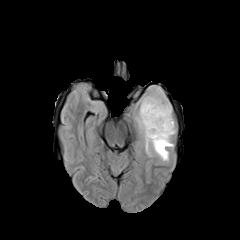
FLAIR magnetic resonance.
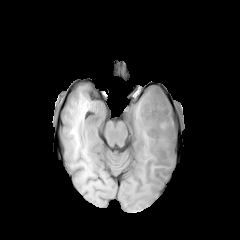
T1-weighted MRI.
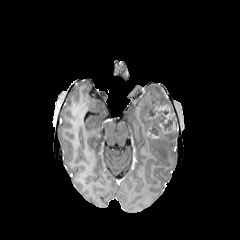
Post-contrast T1-weighted MR image.
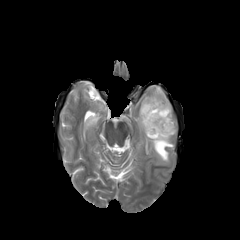
T2-weighted magnetic resonance.
Findings:
- edema: bbox(132, 85, 176, 165)
- non-enhancing tumor core: bbox(145, 85, 177, 139)